FLAIR magnetic resonance.
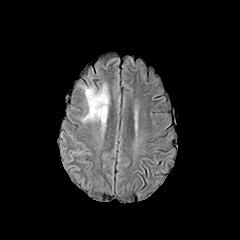
T1-weighted magnetic resonance.
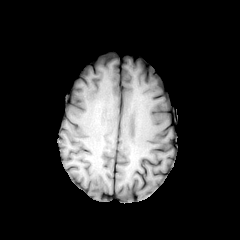
Post-contrast T1-weighted MR.
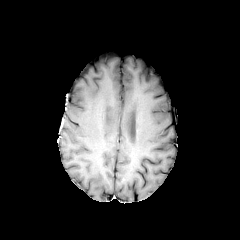
T2-weighted MR image.
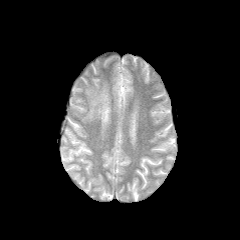
Head. Image size 240x240.
Edema = box=[81, 79, 109, 132].